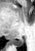
Magnetic resonance, Medial temporal lobe
{
  "posterior_hippocampus": [
    "region(13, 38, 23, 46)"
  ]
}